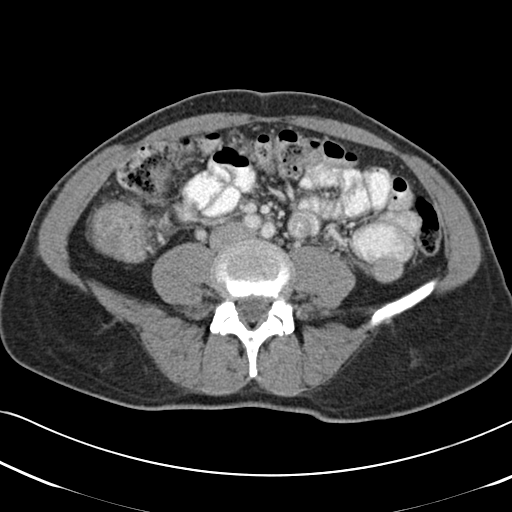
512x512. CT scan slice.
Colon tumor at (x1=87, y1=201, x2=149, y2=261).